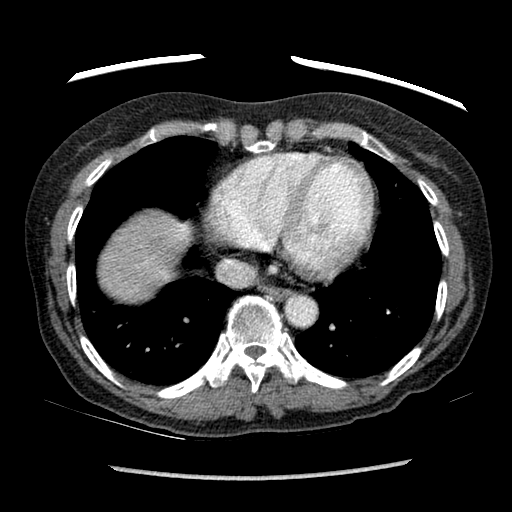

CT image; 512x512 px
Annotated regions:
- liver: (x1=101, y1=217, x2=186, y2=301)